Brain | Slice 65 of 155
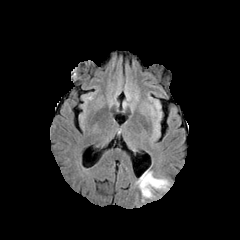
FLAIR MRI.
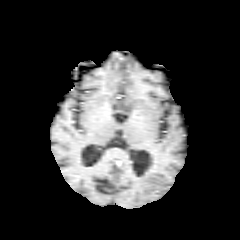
T1-weighted MR of the same slice.
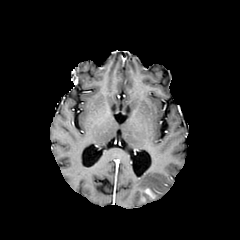
Same slice, post-contrast T1-weighted MR image.
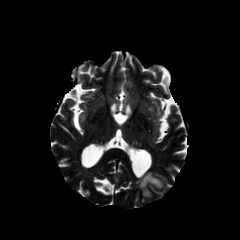
T2-weighted MR.
Edema at rect(136, 169, 169, 197).